240x240 px
FLAIR MRI.
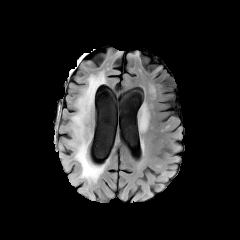
T1-weighted MR image.
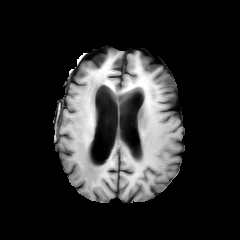
Post-contrast T1-weighted MR.
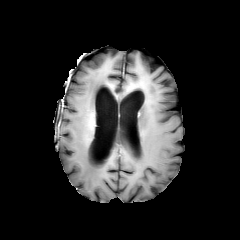
T2-weighted MR image.
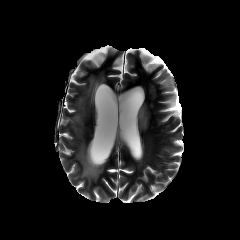
- edema: region(73, 142, 105, 184); region(72, 75, 105, 125)